CT scan slice; Slice index 598

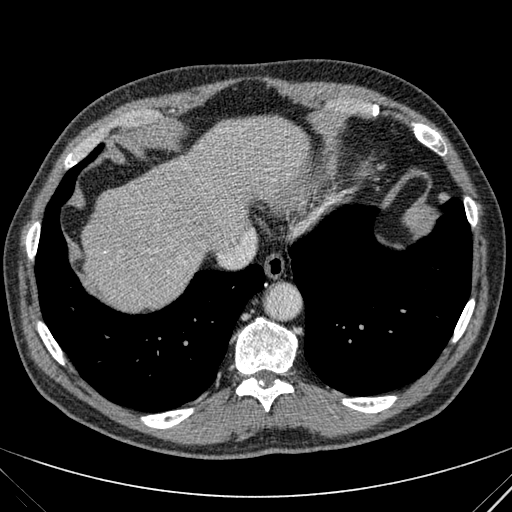
Annotated regions:
• liver: x1=82, y1=116, x2=307, y2=309